Slice 59/95 | Abdomen | Computed tomography 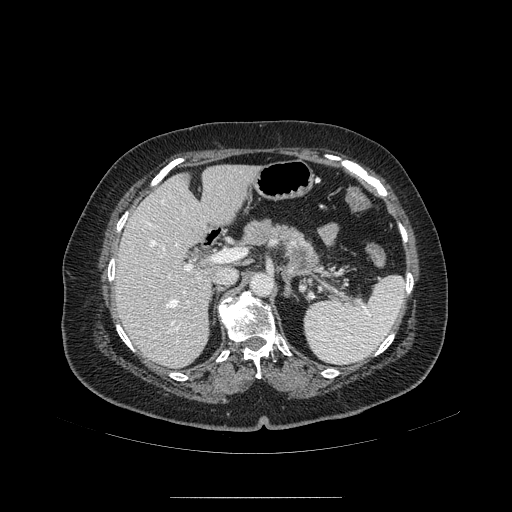 pancreas: 238 218 348 288 | pancreatic tumor: 291 247 317 270